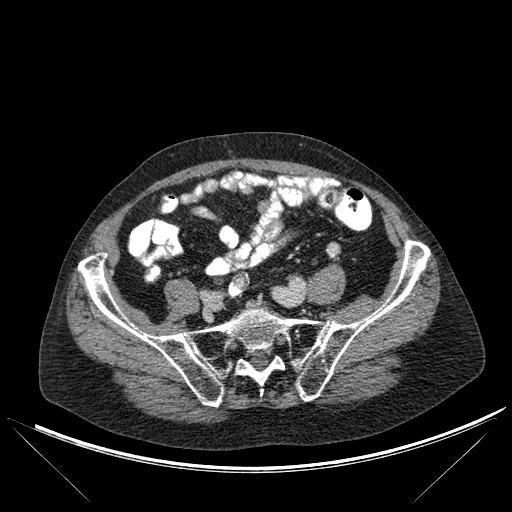
Image size 512x512. Computed tomography. 2 bone regions are located at 78 240 429 406, 235 356 284 386.